CT scan slice

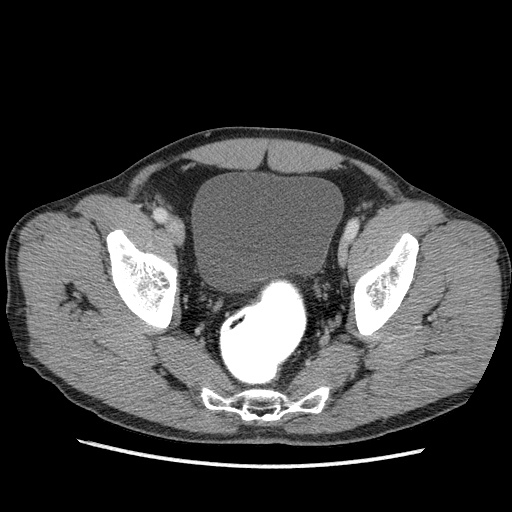

The urinary bladder appears at {"x1": 191, "y1": 170, "x2": 343, "y2": 291}.